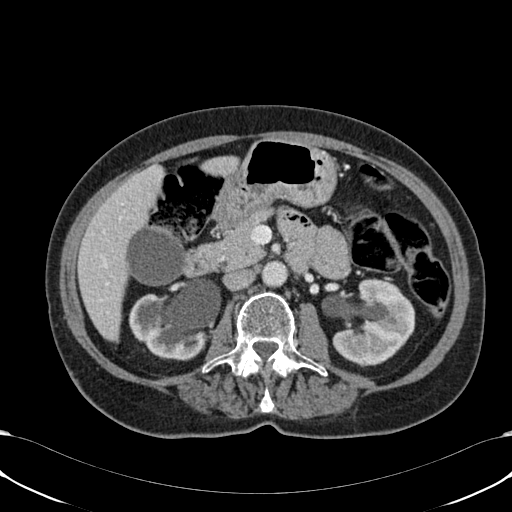
CT image | Abdomen
2 kidney regions appear at box=[333, 280, 414, 364]; box=[129, 291, 222, 359]. 2 liver regions are located at box=[78, 164, 163, 341]; box=[202, 157, 238, 175].